Computed tomography.
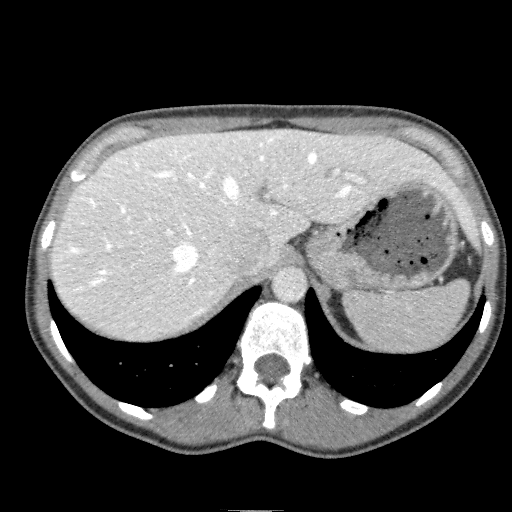

* liver: bbox=[51, 128, 480, 342]